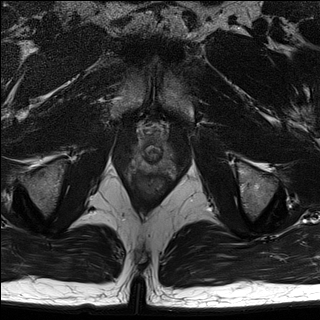
T2-weighted magnetic resonance.
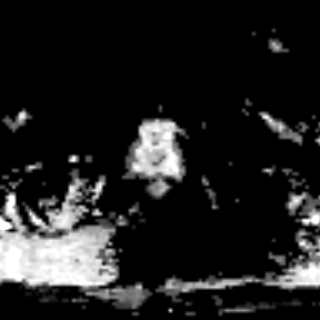
Same slice, ADC magnetic resonance.
320x320, Pelvis
Prostate peripheral zone at left=136, top=149, right=172, bottom=170.
Prostate transition zone at left=141, top=144, right=165, bottom=163.